Slice 64/155, Field of view 240 mm wide, 1.00 mm slice spacing, Brain
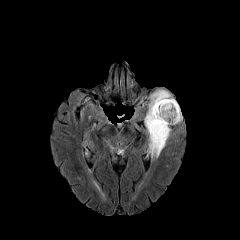
FLAIR MRI.
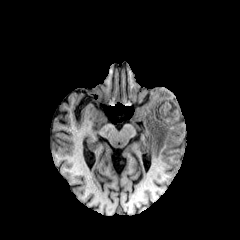
Same slice, T1-weighted MR.
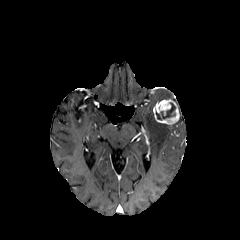
Same slice, post-contrast T1-weighted MRI.
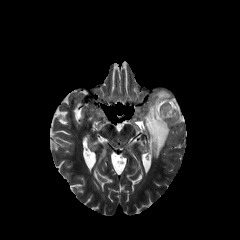
T2-weighted MR.
enhancing_tumor:
  - (153, 99, 179, 126)
edema:
  - (144, 90, 176, 161)
non-enhancing_tumor_core:
  - (161, 102, 175, 118)